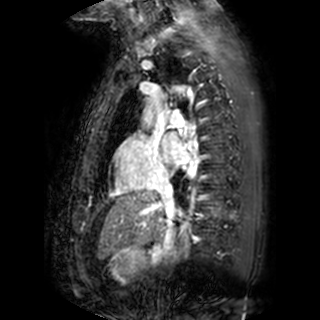

MRI slice
Segmented structures:
- left atrium: l=163, t=131, r=189, b=165